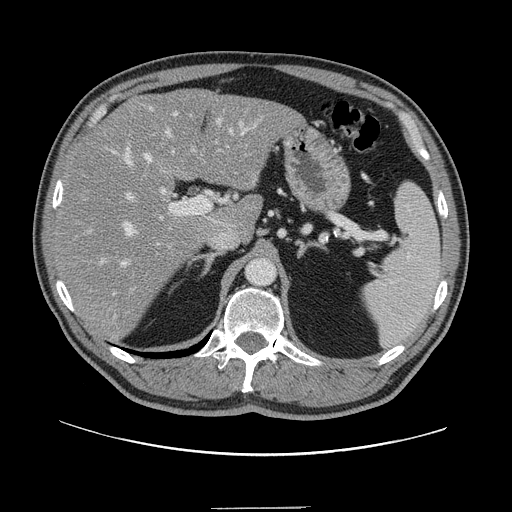
Abdomen; CT slice
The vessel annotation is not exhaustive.
The most prominent 15 hepatic vessel regions (of 21) are bounded by (121,262,127,266), (162,189,164,193), (218,118,221,123), (167,129,170,135), (254,122,257,126), (150,107,153,110), (124,223,137,235), (145,154,150,161), (241,123,250,133), (101,260,104,263), (123,148,132,165), (220,199,227,202), (127,194,132,199), (168,192,214,215), (229,129,232,132).